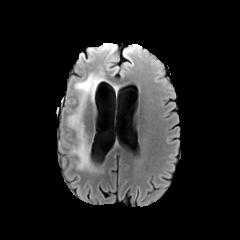
FLAIR MRI.
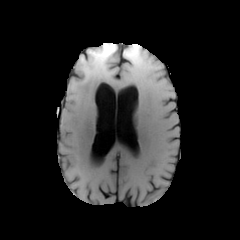
Same slice, T1-weighted MRI.
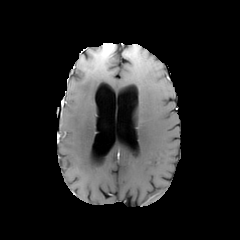
Same slice, post-contrast T1-weighted MR.
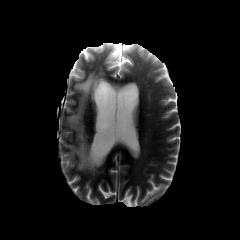
T2-weighted MRI.
240x240 px | Brain
3 edema regions appear at l=77, t=55, r=92, b=67; l=104, t=46, r=143, b=73; l=68, t=68, r=105, b=171. The non-enhancing tumor core appears at l=82, t=46, r=114, b=65. The enhancing tumor is bounded by l=101, t=46, r=114, b=61.